Field of view 37x50 mm, MR image, Slice 25 of 40
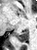 Segmented structures:
- posterior hippocampus: 14 29 28 42